CT slice | Image size 512x512

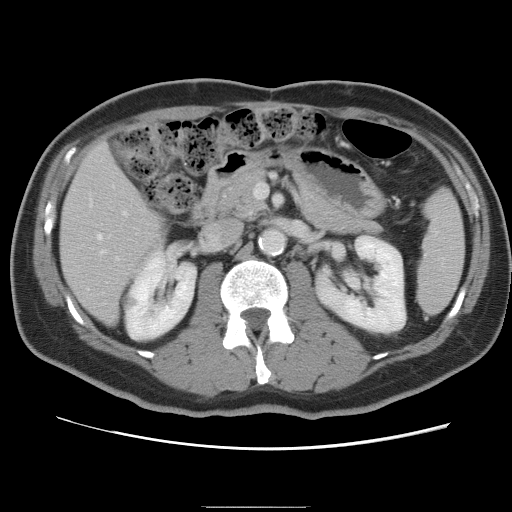 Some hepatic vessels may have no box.
5 hepatic vessel regions are bounded by [100, 249, 104, 252], [123, 210, 126, 213], [89, 198, 91, 205], [115, 257, 117, 258], [97, 233, 101, 238].